240x240 px
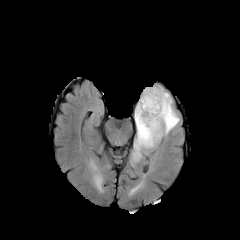
FLAIR magnetic resonance.
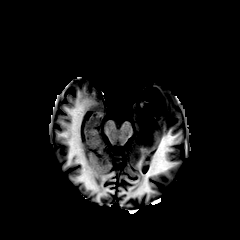
T1-weighted MR image.
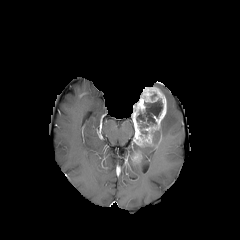
Same slice, post-contrast T1-weighted MR.
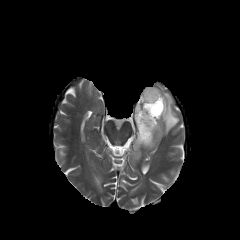
Same slice, T2-weighted MRI.
non-enhancing_tumor_core:
  - (x1=138, y1=123, x2=148, y2=134)
  - (x1=136, y1=99, x2=162, y2=124)
edema:
  - (x1=134, y1=85, x2=179, y2=152)
enhancing_tumor:
  - (x1=134, y1=87, x2=166, y2=145)